CT slice; 512x512 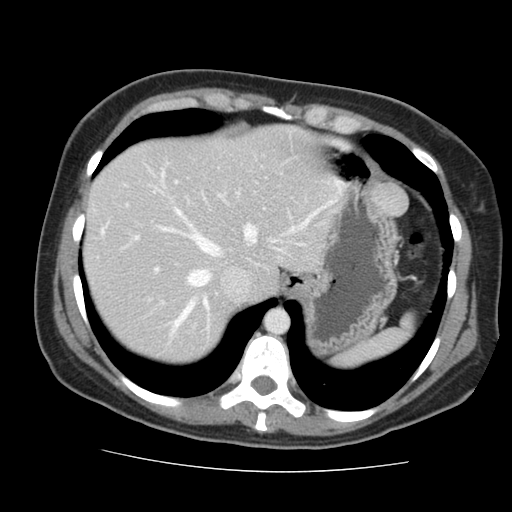 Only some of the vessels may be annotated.
Hepatic vessel: bounding box rect(301, 209, 320, 227); rect(291, 228, 295, 231); rect(155, 269, 156, 271); rect(173, 301, 193, 328); rect(102, 230, 102, 233); rect(203, 299, 206, 307); rect(244, 225, 255, 242); rect(188, 271, 209, 285); rect(135, 236, 138, 239); rect(273, 240, 275, 241).